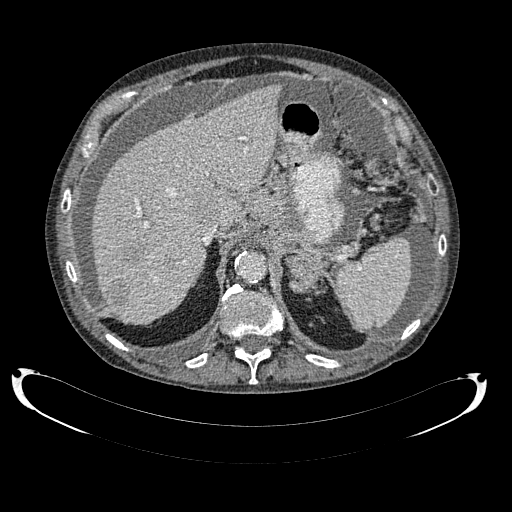 CT
<segmentation>
  <hepatic_lesion>(168,258,175,268), (110,284,128,304), (190,193,210,219), (123,242,141,270)</hepatic_lesion>
  <liver>(92,85,280,323)</liver>
</segmentation>